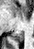
MR | 34x49 px

Segmented structures:
• posterior hippocampus: bbox(12, 31, 22, 42)